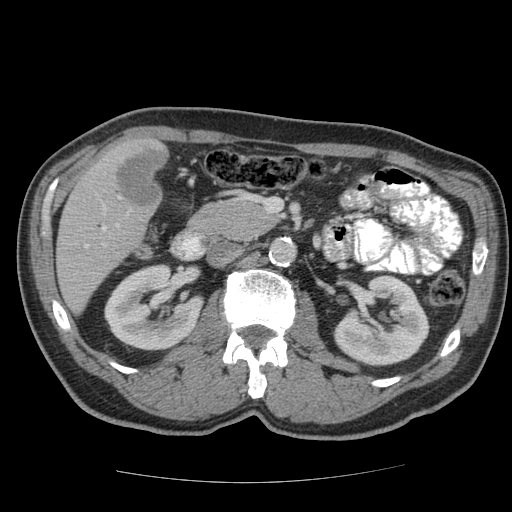 CT scan slice
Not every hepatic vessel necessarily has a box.
liver_tumor:
  - (117,147,165,208)
hepatic_vessel:
  - (101,226,105,229)
  - (118,197,120,199)
  - (85,245,87,247)